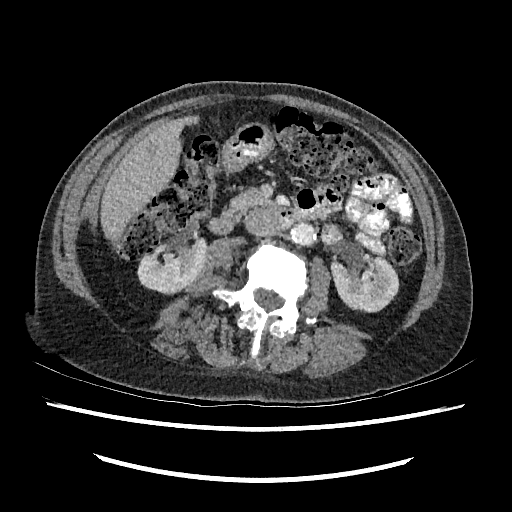

Abdomen. CT scan slice. Image size 512x512.

Liver — bbox(101, 115, 199, 242).
Kidney — bbox(138, 243, 206, 292); bbox(331, 257, 398, 311).
Focal liver lesion — bbox(146, 142, 157, 153).